256x256, Slice 13/15
T2-weighted MR image.
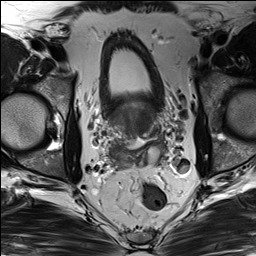
ADC MRI.
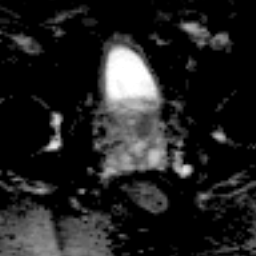
- prostate transition zone: box(115, 102, 157, 143)